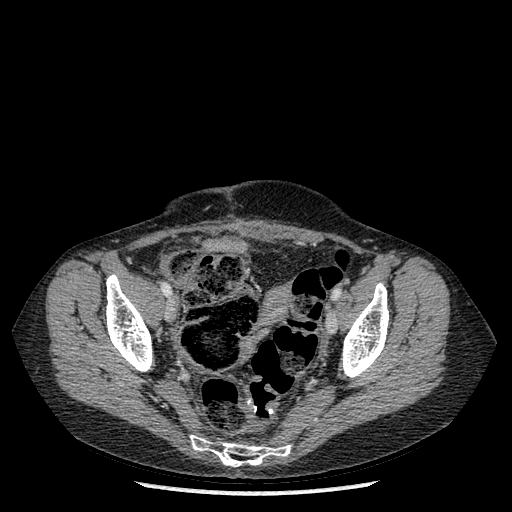 CT scan slice. Segmented structures:
- bone: bbox=[106, 274, 152, 371]; bbox=[190, 435, 291, 466]; bbox=[342, 283, 388, 377]